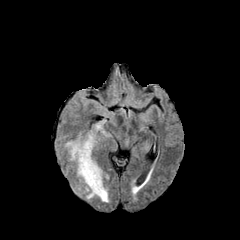
FLAIR magnetic resonance.
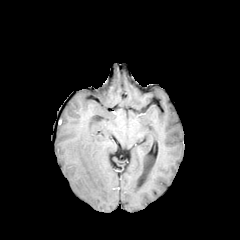
T1-weighted MR image of the same slice.
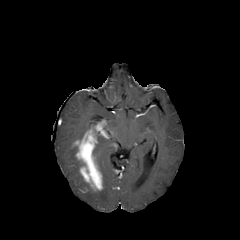
Same slice, post-contrast T1-weighted magnetic resonance.
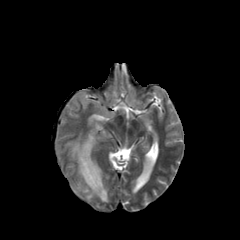
Same slice, T2-weighted MRI.
240x240; Brain
The enhancing tumor lies within (x1=74, y1=120, x2=108, y2=190). The edema appears at (x1=64, y1=140, x2=109, y2=202).